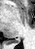

Medial temporal lobe. MRI slice.

Posterior hippocampus: bounding box box=[6, 38, 19, 44].